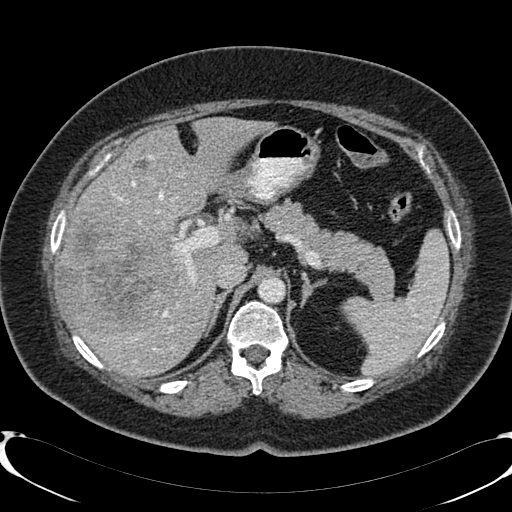
CT scan slice; Abdomen

2 liver lesion regions are located at 135,160,148,170; 59,215,176,331. The liver is bounded by 58,118,275,376.